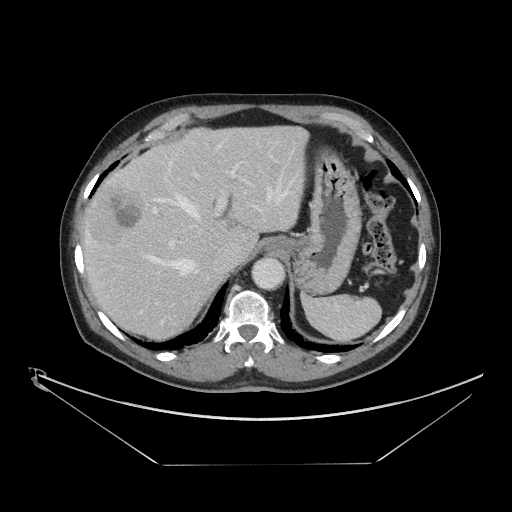

CT slice
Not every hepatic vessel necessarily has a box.
Findings:
* liver tumor: l=86, t=183, r=145, b=245
* hepatic vessel (principal 15 of 20): l=270, t=156, r=273, b=159; l=267, t=188, r=271, b=199; l=230, t=165, r=237, b=177; l=193, t=270, r=197, b=272; l=144, t=255, r=165, b=264; l=177, t=197, r=199, b=218; l=154, t=198, r=165, b=201; l=170, t=259, r=195, b=274; l=216, t=143, r=222, b=149; l=169, t=240, r=174, b=247; l=152, t=208, r=156, b=212; l=216, t=213, r=218, b=215; l=256, t=207, r=261, b=211; l=194, t=173, r=197, b=175; l=275, t=180, r=292, b=202